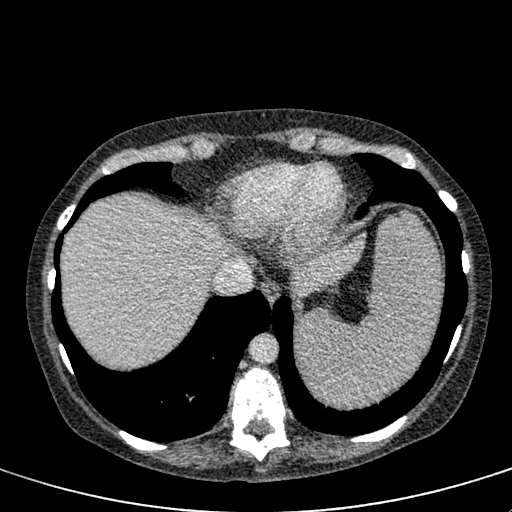

CT slice

Liver lesion — left=183, top=230, right=213, bottom=247.
Liver — left=291, top=236, right=364, bottom=292; left=61, top=197, right=229, bottom=368.